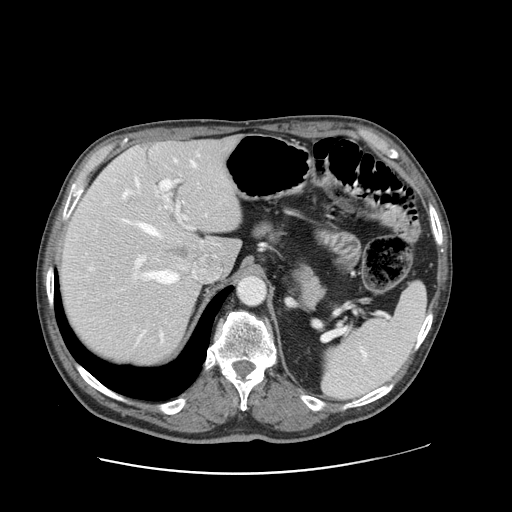 CT scan slice; 512x512 px; Abdomen
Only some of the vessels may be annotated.
The liver tumor is located at (x1=168, y1=247, x2=189, y2=258). 14 hepatic vessel regions are bounded by (x1=134, y1=271, x2=136, y2=278), (x1=139, y1=224, x2=157, y2=234), (x1=136, y1=256, x2=145, y2=266), (x1=138, y1=337, x2=139, y2=339), (x1=138, y1=191, x2=139, y2=193), (x1=136, y1=180, x2=138, y2=186), (x1=192, y1=162, x2=195, y2=165), (x1=161, y1=180, x2=170, y2=188), (x1=123, y1=220, x2=128, y2=221), (x1=161, y1=335, x2=162, y2=339), (x1=174, y1=159, x2=176, y2=161), (x1=124, y1=189, x2=128, y2=197), (x1=166, y1=206, x2=167, y2=207), (x1=144, y1=271, x2=177, y2=282).